Slice index 65; CT scan slice; Field of view 487 mm wide, 4.00 mm slice spacing 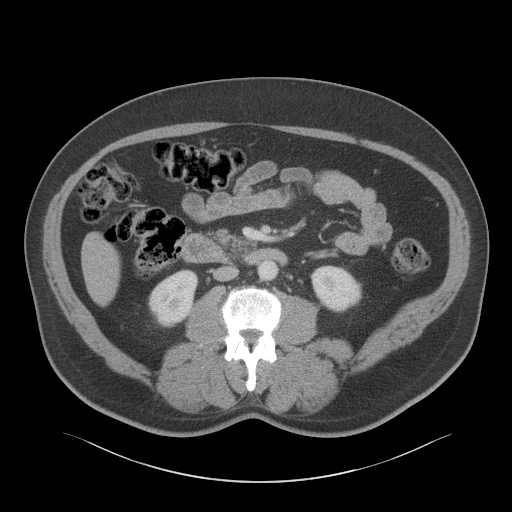 <segmentation>
  <kidney>left=149, top=271, right=196, bottom=325; left=312, top=266, right=359, bottom=310</kidney>
  <liver>left=84, top=236, right=119, bottom=302</liver>
</segmentation>